FLAIR MR.
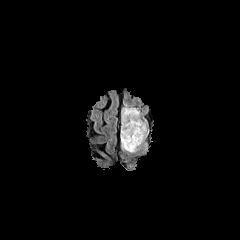
T1-weighted MR.
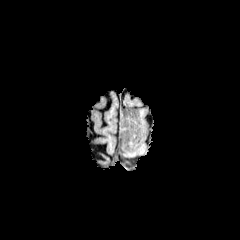
Post-contrast T1-weighted MR image.
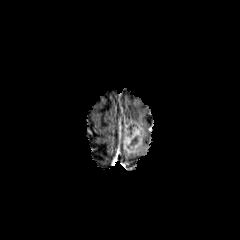
T2-weighted MR image.
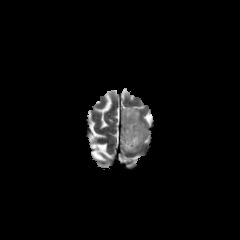
240x240 px
The edema lies within 121,107,148,131. 2 non-enhancing tumor core regions are located at 126,122,136,134; 129,137,139,146. The enhancing tumor is at 120,119,145,154.